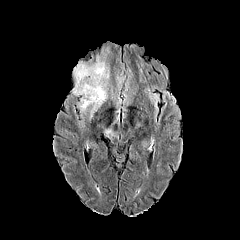
FLAIR MR.
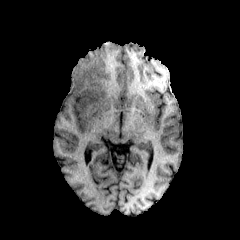
T1-weighted magnetic resonance.
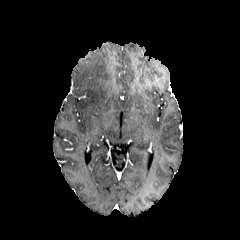
Same slice, post-contrast T1-weighted MRI.
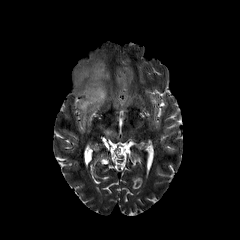
T2-weighted magnetic resonance.
Brain
edema:
  - <box>73,61,108,117</box>
  - <box>116,74,125,85</box>